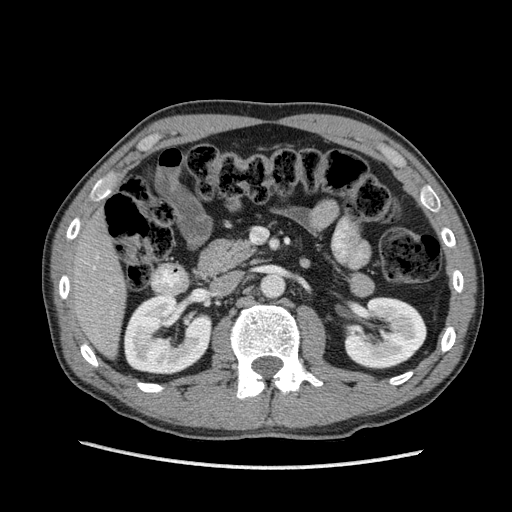
Image size 512x512. Abdomen. Computed tomography. Liver: (left=63, top=210, right=126, bottom=359).
Kidney: (left=345, top=298, right=425, bottom=367), (left=125, top=295, right=210, bottom=372).